CT scan slice. 512x512 px. 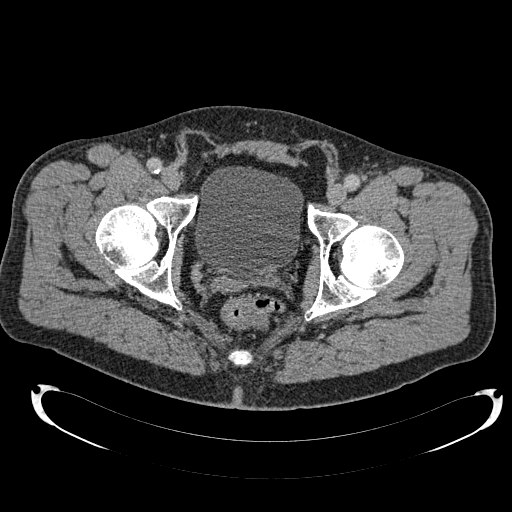
The urinary bladder is at <box>194,166,303,281</box>.